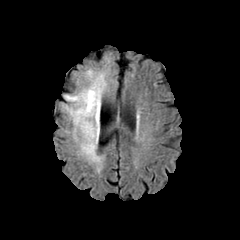
FLAIR MR image.
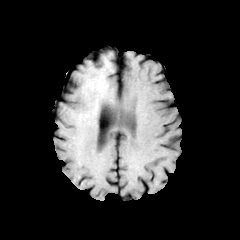
T1-weighted MRI.
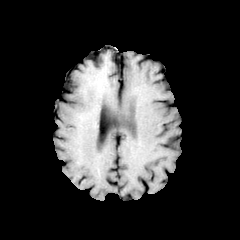
Same slice, post-contrast T1-weighted MRI.
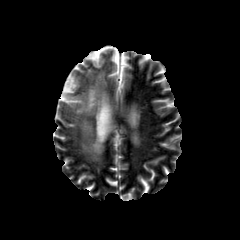
Same slice, T2-weighted MR.
240x240 px; Head
Annotated regions:
* non-enhancing tumor core: (77,83,104,125)
* edema: (64,88,100,162), (92,73,106,86)